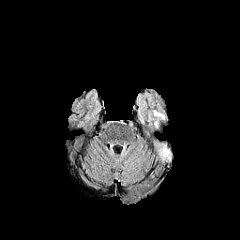
FLAIR MR image.
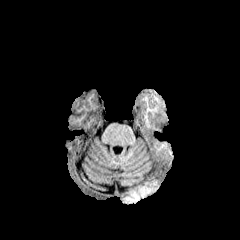
T1-weighted MRI of the same slice.
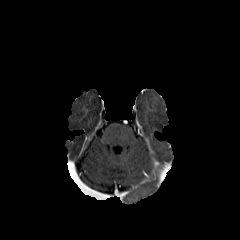
Post-contrast T1-weighted MRI.
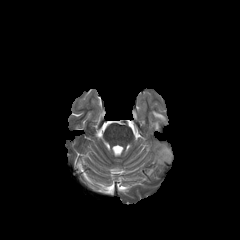
Same slice, T2-weighted MR image.
Brain.
edema:
  - [154, 111, 165, 120]
  - [155, 143, 171, 163]